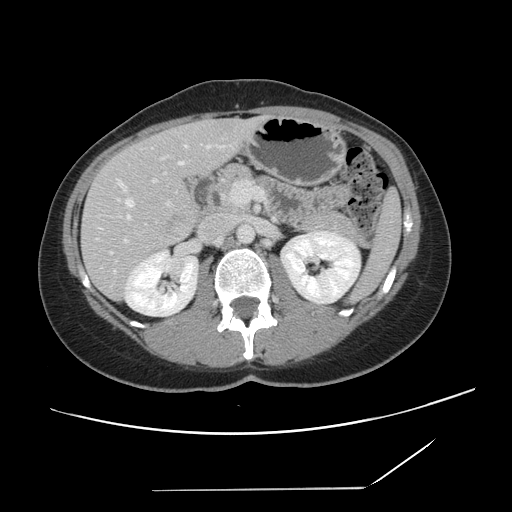 Liver, CT image
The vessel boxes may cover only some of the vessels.
The liver tumor is at 167, 219, 175, 230. 14 hepatic vessel regions appear at 127, 215, 130, 219; 117, 199, 118, 200; 161, 156, 166, 159; 124, 240, 127, 242; 110, 252, 112, 253; 166, 201, 170, 205; 185, 144, 187, 147; 153, 180, 155, 181; 218, 146, 224, 147; 125, 199, 133, 206; 179, 161, 183, 164; 117, 179, 126, 190; 114, 270, 115, 272; 207, 145, 210, 147.